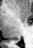 Medial temporal lobe, MRI
The posterior hippocampus is bounded by [x1=12, y1=38, x2=19, y2=40].